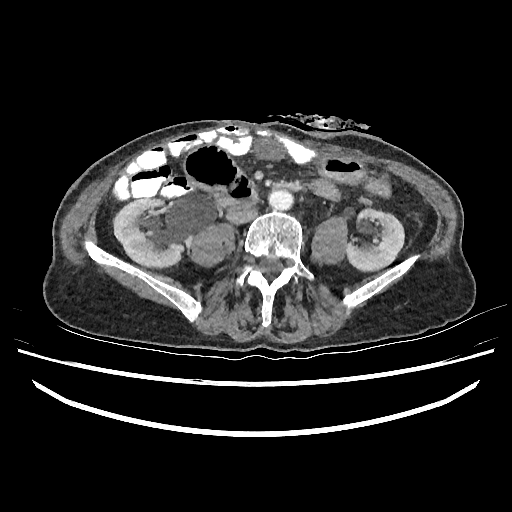 CT image. Abdomen.

kidney: (114, 198, 183, 266), (346, 209, 404, 270)